Computed tomography; Slice 62/143 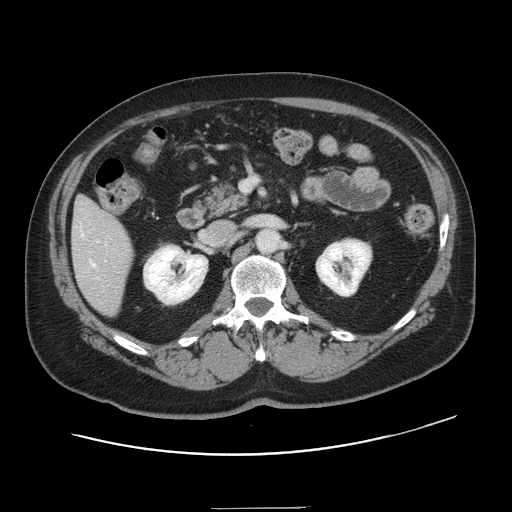
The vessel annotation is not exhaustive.
hepatic_vessel:
  - <bbox>90, 260, 95, 266</bbox>
  - <bbox>81, 233, 83, 237</bbox>